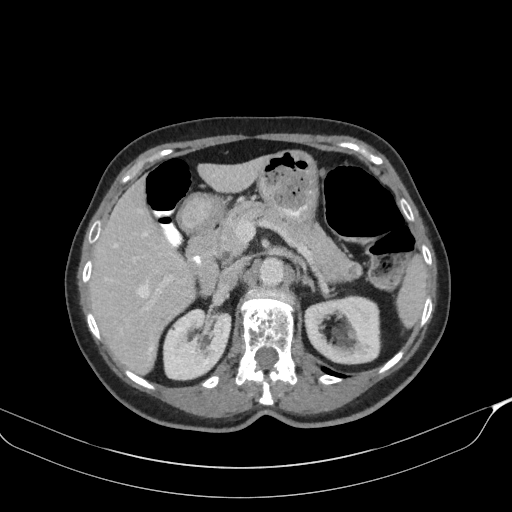
CT image | Image size 512x512

pancreatic_tumor:
  - box(345, 261, 362, 280)
pancreas:
  - box(216, 202, 351, 280)